Slice 25/155 | Image size 240x240 | Head
FLAIR MRI.
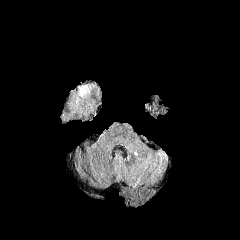
T1-weighted MR.
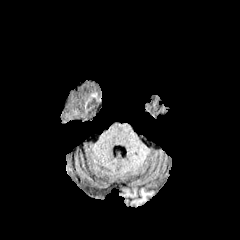
Post-contrast T1-weighted MRI.
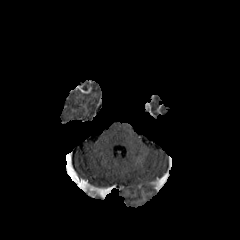
T2-weighted magnetic resonance.
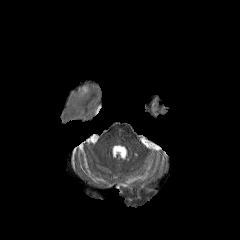
The non-enhancing tumor core lies within bbox(60, 80, 101, 121).